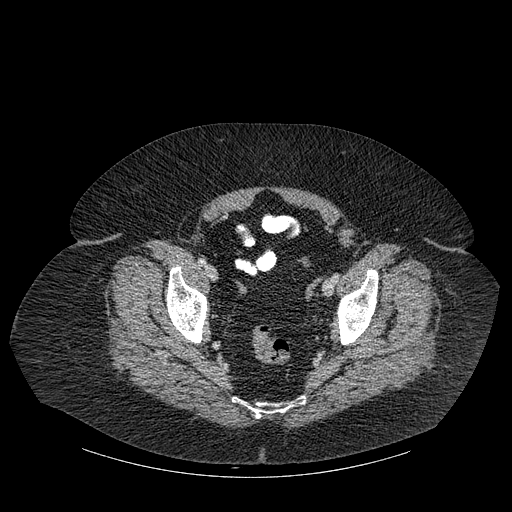

CT
Bone: 338:269:378:344, 232:396:305:418, 167:266:206:342.